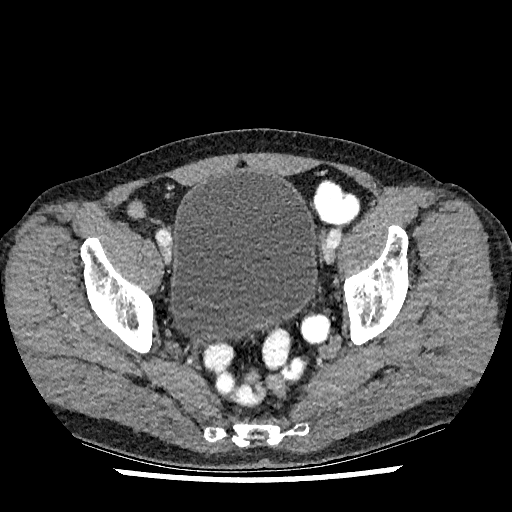

Lower abdomen. CT.
Urinary bladder at <bbox>170, 171, 315, 346</bbox>.